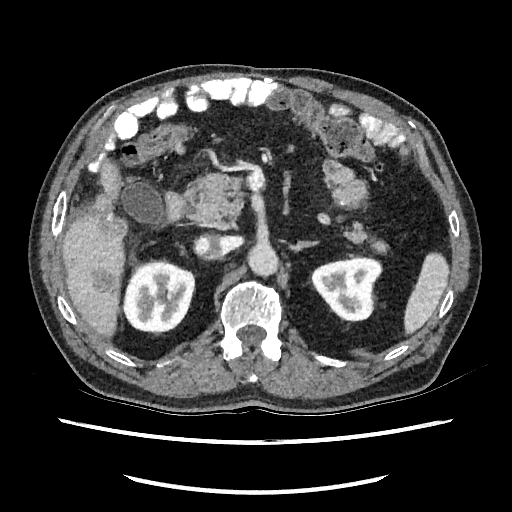
Computed tomography | Liver
<segmentation>
  <liver_lesion>91:267:118:294, 96:205:126:236</liver_lesion>
  <kidney>123:261:194:333, 312:254:381:321</kidney>
  <liver>62:163:124:334</liver>
</segmentation>